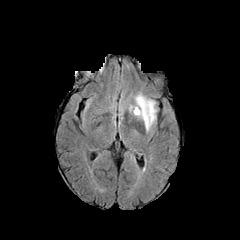
FLAIR MRI.
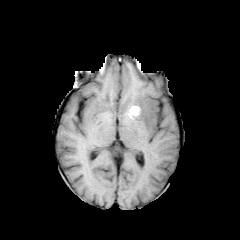
T1-weighted MR image.
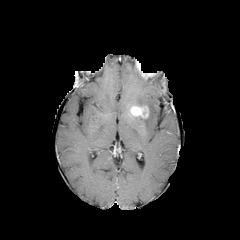
Post-contrast T1-weighted MRI of the same slice.
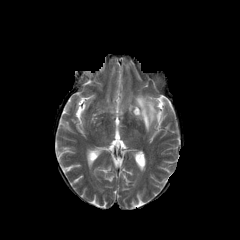
T2-weighted MR.
240x240 px; Head
{
  "edema": [
    {"x1": 135, "y1": 93, "x2": 156, "y2": 130}
  ],
  "enhancing_tumor": [
    {"x1": 130, "y1": 105, "x2": 149, "y2": 119}
  ]
}